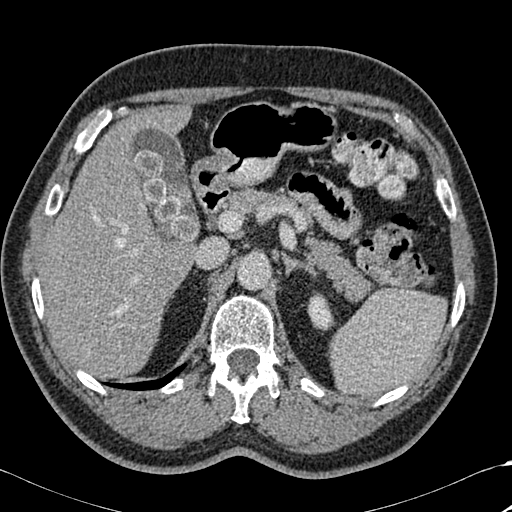
CT

Annotated regions:
* liver: [x1=39, y1=125, x2=192, y2=378], [x1=127, y1=106, x2=189, y2=135]
* bone: [x1=75, y1=121, x2=104, y2=152], [x1=301, y1=379, x2=323, y2=396], [x1=452, y1=284, x2=464, y2=325], [x1=210, y1=296, x2=278, y2=423], [x1=32, y1=279, x2=43, y2=317], [x1=437, y1=179, x2=455, y2=218], [x1=375, y1=386, x2=406, y2=405], [x1=45, y1=185, x2=62, y2=214], [x1=162, y1=379, x2=182, y2=393], [x1=77, y1=371, x2=105, y2=393]
* kidney: [x1=309, y1=297, x2=330, y2=327]
* lung: [x1=105, y1=364, x2=186, y2=390]